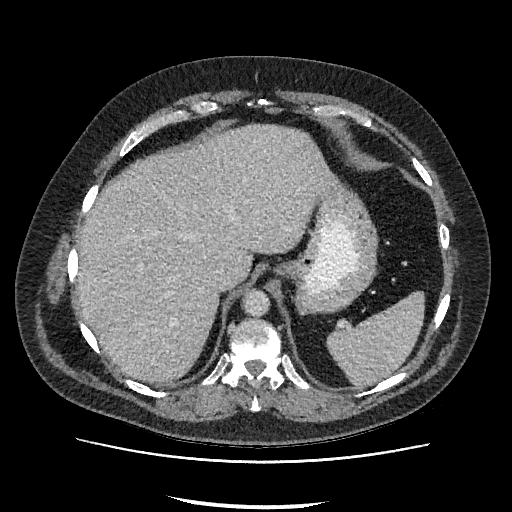 CT image, Liver

The liver is at l=78, t=125, r=329, b=381.